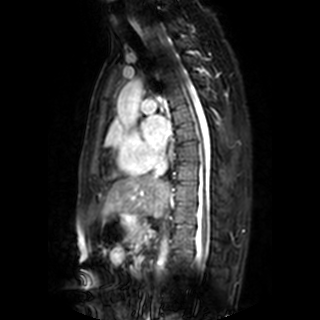
MR, Cardiac, 320x320
<segmentation>
  <left_atrium>[143,115,171,149]</left_atrium>
</segmentation>